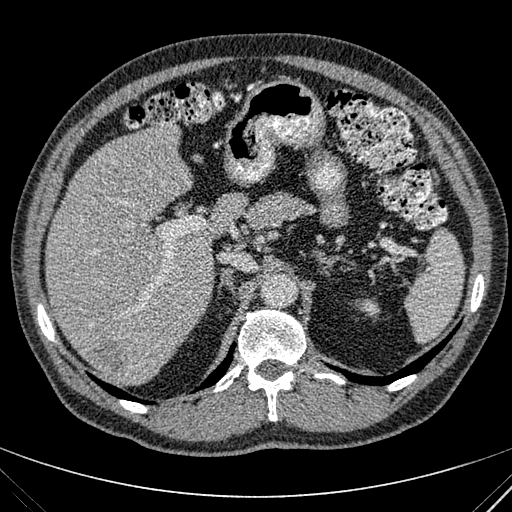

Computed tomography.
liver: (47,125,245,383) | kidney: (362,299,379,314) | liver lesion: (81,332,125,377)